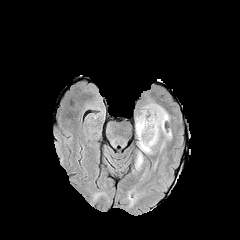
FLAIR MRI.
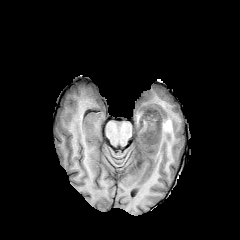
T1-weighted magnetic resonance of the same slice.
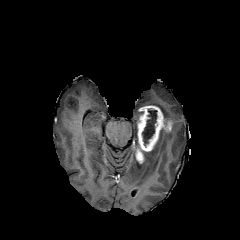
Post-contrast T1-weighted MR image.
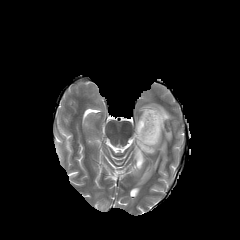
T2-weighted magnetic resonance.
Edema = (x1=145, y1=132, x2=161, y2=153), (x1=162, y1=130, x2=171, y2=139), (x1=135, y1=147, x2=141, y2=170), (x1=146, y1=103, x2=169, y2=119).
Enhancing tumor = (x1=136, y1=149, x2=143, y2=163), (x1=138, y1=106, x2=171, y2=151).
Non-enhancing tumor core = (x1=142, y1=108, x2=157, y2=147), (x1=163, y1=118, x2=173, y2=127).